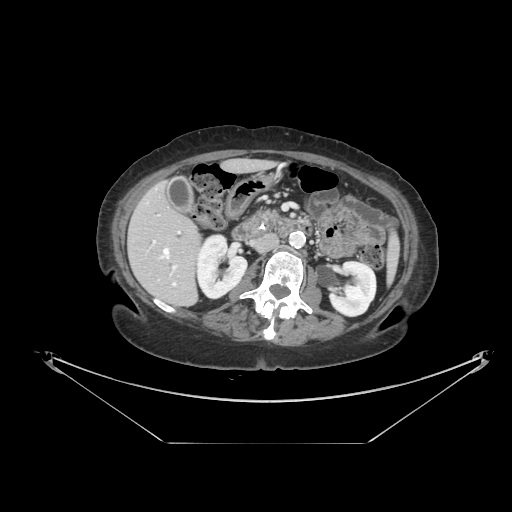

512x512 px. CT scan slice.
Pancreas = rect(257, 209, 276, 219).
Pancreatic tumor = rect(266, 212, 278, 223).